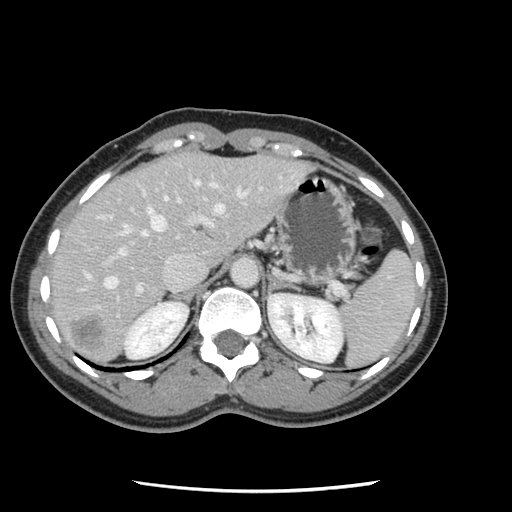

CT image
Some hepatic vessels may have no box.
<segmentation>
  <hepatic_vessel>136,285,141,291; 104,276,116,287; 147,208,165,230; 194,180,199,184; 108,215,110,217; 177,199,179,201; 209,182,216,186; 214,204,223,212; 196,217,211,224; 237,188,246,196; 163,195,166,198; 141,230,146,234; 85,273,89,277; 121,224,129,232; 118,248,124,254</hepatic_vessel>
  <liver_tumor>71,315,105,348</liver_tumor>
</segmentation>